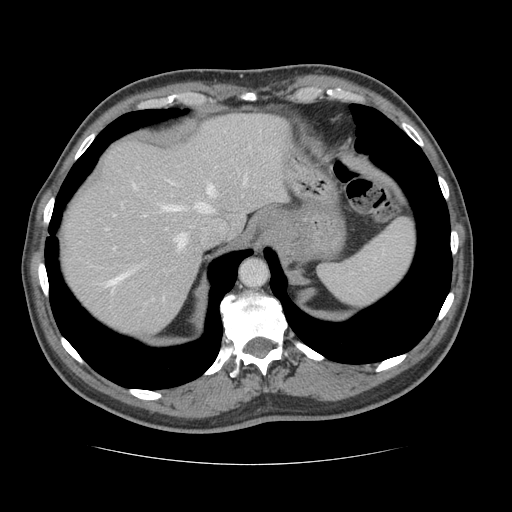
Liver, CT

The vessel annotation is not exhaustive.
Hepatic vessel = (left=113, top=246, right=114, bottom=248), (left=105, top=272, right=128, bottom=284), (left=207, top=184, right=215, bottom=196), (left=243, top=179, right=246, bottom=183), (left=160, top=204, right=183, bottom=209), (left=163, top=296, right=164, bottom=299), (left=168, top=180, right=174, bottom=183), (left=193, top=203, right=212, bottom=212), (left=143, top=215, right=145, bottom=216), (left=106, top=228, right=107, bottom=229), (left=175, top=233, right=186, bottom=248), (left=132, top=183, right=134, bottom=187).